CT scan slice; Slice 34/100; Field of view 400x400 mm 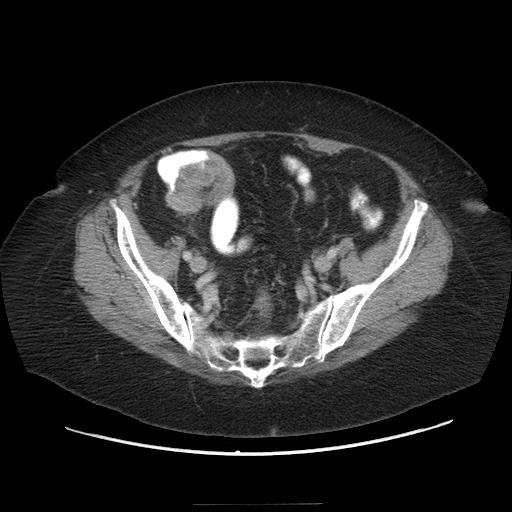

* colon tumor: bbox=[166, 150, 234, 213]